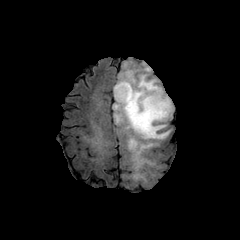
FLAIR MRI.
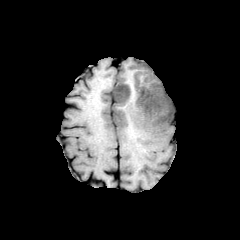
T1-weighted magnetic resonance.
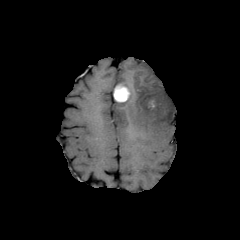
Post-contrast T1-weighted MRI of the same slice.
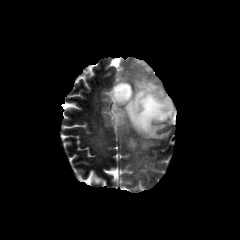
T2-weighted MRI.
enhancing tumor: x1=113 y1=84 x2=130 y2=102 | edema: x1=112 y1=62 x2=173 y2=166 | non-enhancing tumor core: x1=114 y1=99 x2=125 y2=123, x1=118 y1=78 x2=171 y2=119